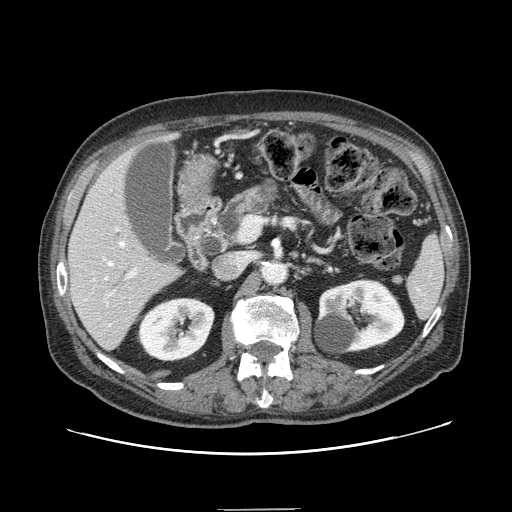

CT slice. Pancreas at <box>210,178,281,240</box>.